Field of view 240 mm wide, 1.00 mm slice spacing, Image size 240x240, Brain
FLAIR MR image.
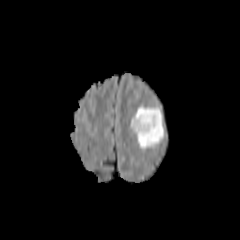
T1-weighted MRI.
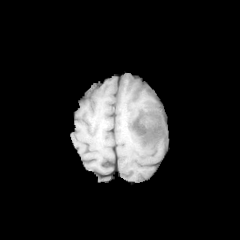
Post-contrast T1-weighted magnetic resonance.
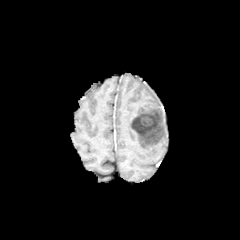
T2-weighted magnetic resonance.
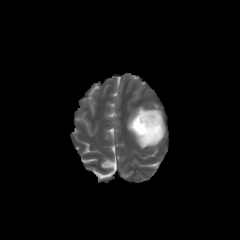
Non-enhancing tumor core — rect(131, 114, 156, 136).
Edema — rect(127, 106, 167, 148).